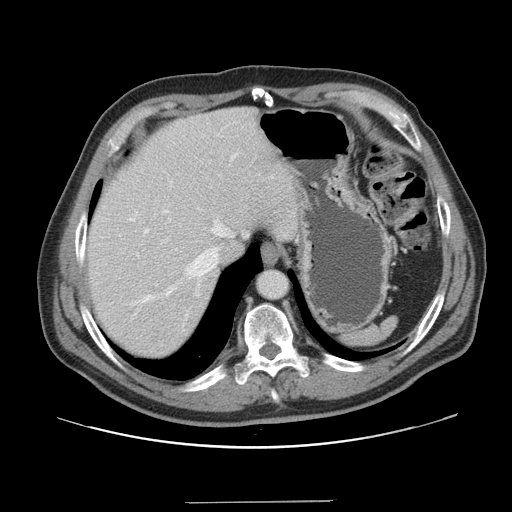

Liver; CT scan slice
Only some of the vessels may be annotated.
hepatic_vessel:
  - l=186, t=248, r=217, b=276
  - l=144, t=229, r=148, b=232
  - l=164, t=210, r=167, b=211
  - l=129, t=219, r=133, b=220
  - l=166, t=287, r=174, b=295
  - l=211, t=220, r=226, b=235
  - l=142, t=296, r=153, b=301